FLAIR MRI.
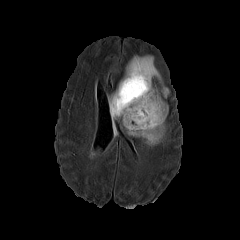
T1-weighted magnetic resonance.
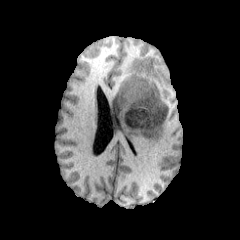
Post-contrast T1-weighted MR image.
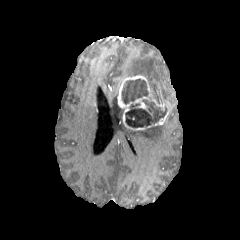
T2-weighted MR image.
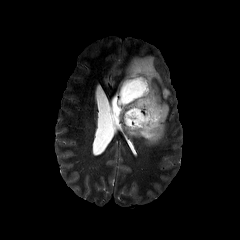
Brain.
Segmented structures:
- edema: 161 84 169 98, 125 55 161 86, 108 90 123 125, 125 123 166 146
- non-enhancing tumor core: 120 78 168 128
- enhancing tumor: 117 74 170 130, 147 111 168 127